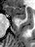
Magnetic resonance. Image size 35x47. Hippocampus.
Anterior hippocampus — <box>8,5,25,19</box>.